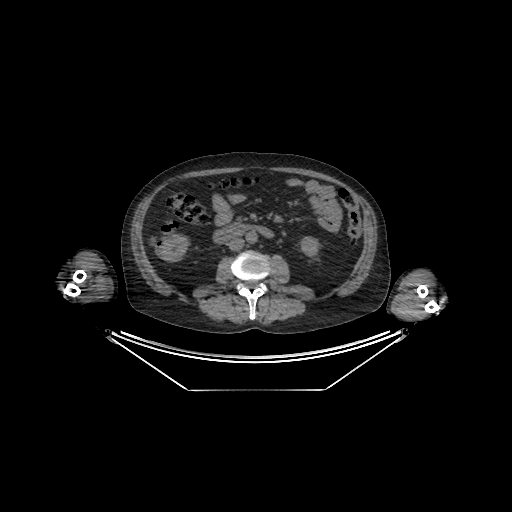
512x512; CT scan slice; Abdomen

Annotated regions:
• kidney: 299 236 321 258